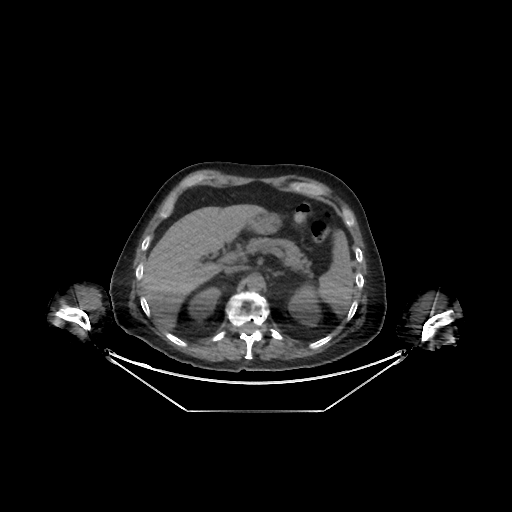
Abdomen, CT scan slice
The liver lies within rect(141, 205, 269, 332). 2 kidney regions are located at rect(288, 283, 321, 326); rect(187, 285, 222, 322).